Image size 512x512 | Liver | CT scan slice

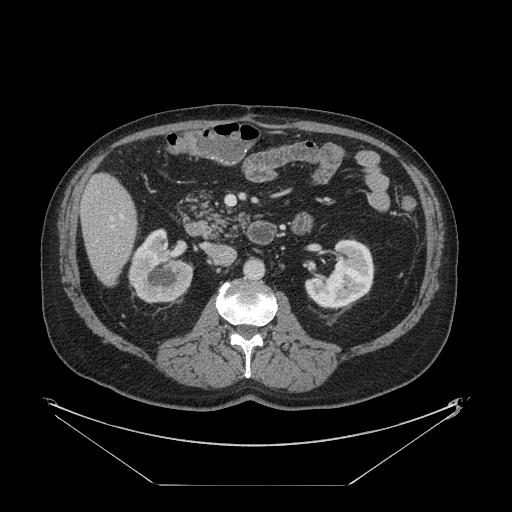 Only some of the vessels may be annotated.
• hepatic vessel: (120, 214, 122, 217)